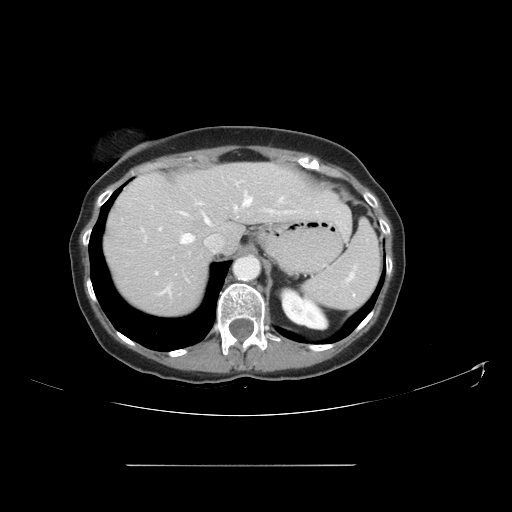
Computed tomography | Liver | Image size 512x512
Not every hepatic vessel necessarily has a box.
hepatic_vessel:
  - (265,208,285,214)
  - (236,181,241,185)
  - (203,213,209,223)
  - (195,202,203,205)
  - (278,197,284,202)
  - (158,227,161,230)
  - (155,271,158,274)
  - (243,191,251,206)
  - (180,233,193,243)
  - (234,206,237,211)